Computed tomography
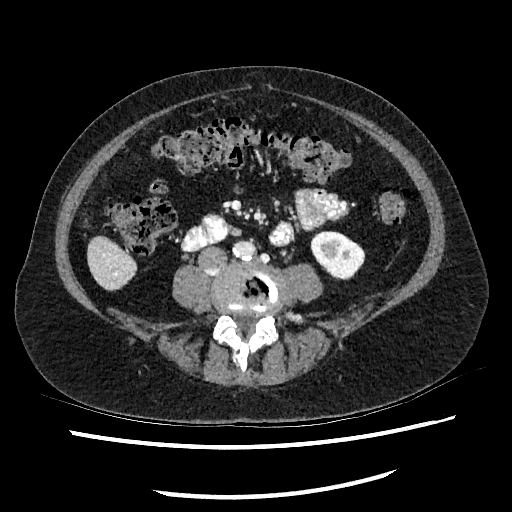
kidney:
  - <box>312,232,363,277</box>
liver:
  - <box>88,238,135,289</box>